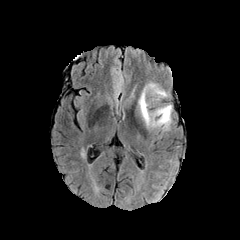
FLAIR MR image.
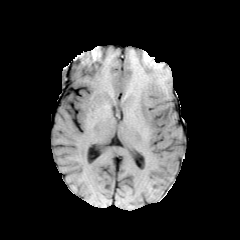
T1-weighted MR.
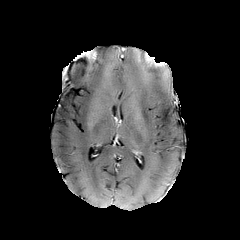
Post-contrast T1-weighted MRI.
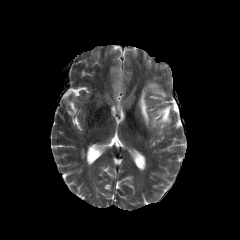
T2-weighted MR.
Brain
edema: rect(138, 82, 173, 129)